Slice 115 of 165 | CT slice

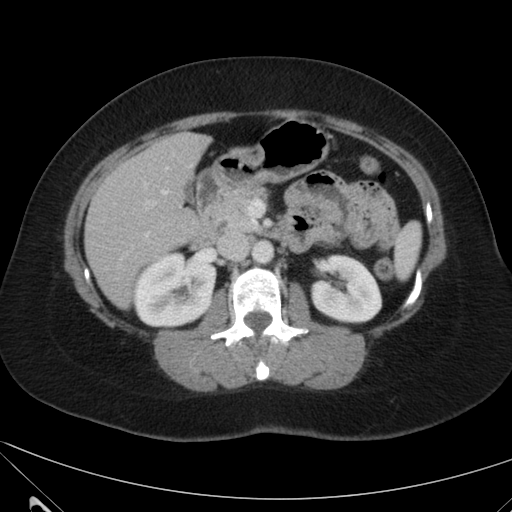

Segmented structures:
- liver: l=231, t=150, r=245, b=155; l=85, t=132, r=211, b=307
- kidney: l=136, t=254, r=214, b=325; l=311, t=256, r=378, b=320